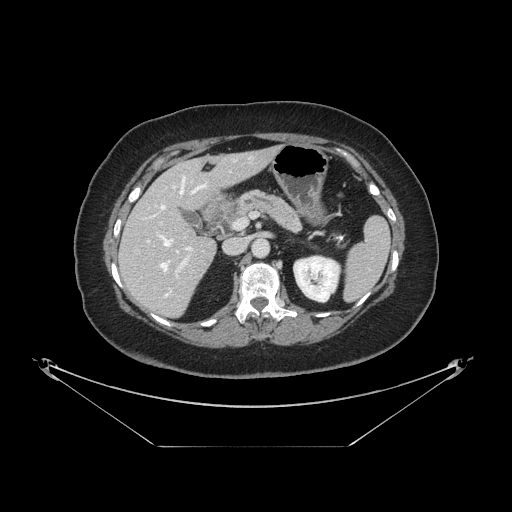 CT scan slice, 512x512

Pancreas — bbox=[223, 191, 301, 232].
Pancreatic tumor — bbox=[226, 204, 240, 219].